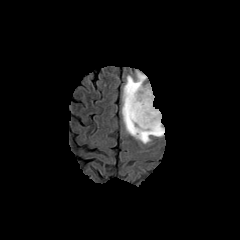
FLAIR magnetic resonance.
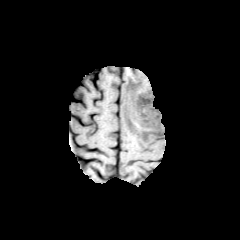
Same slice, T1-weighted MRI.
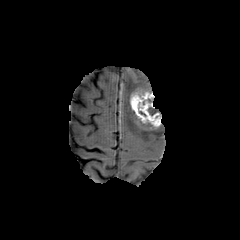
Post-contrast T1-weighted magnetic resonance of the same slice.
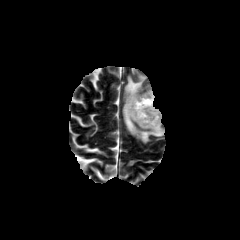
T2-weighted MRI of the same slice.
Head.
<segmentation>
  <enhancing_tumor>left=130, top=89, right=161, bottom=130</enhancing_tumor>
  <edema>left=121, top=69, right=164, bottom=144</edema>
  <non-enhancing_tumor_core>left=148, top=108, right=158, bottom=115</non-enhancing_tumor_core>
</segmentation>